512x512. Slice 75/116. CT slice.

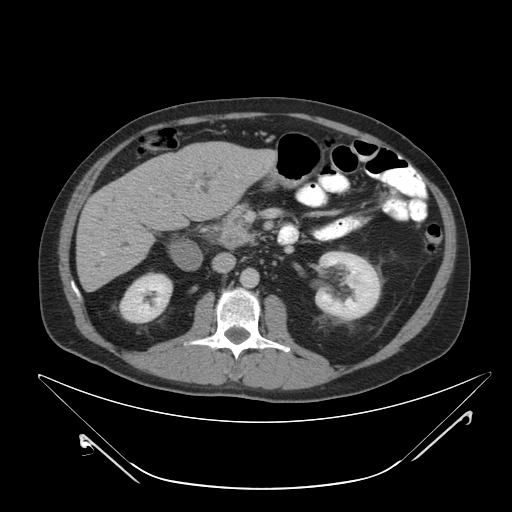

The pancreatic tumor is bounded by 220 230 251 247. The pancreas lies within 220 204 252 237.